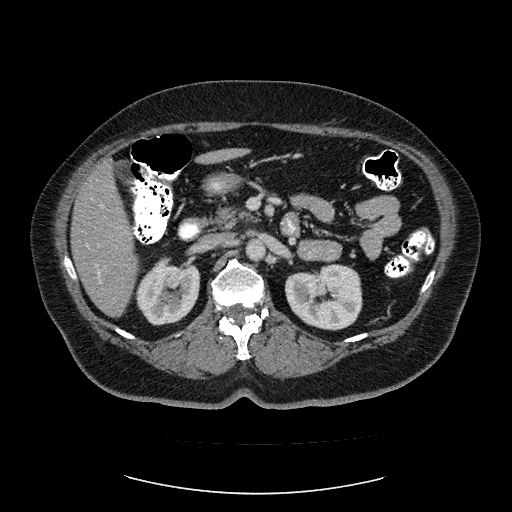
CT scan slice; Abdomen
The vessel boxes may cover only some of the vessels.
* hepatic vessel: (87,244,88,246), (96,264,105,278), (101,204,103,206)